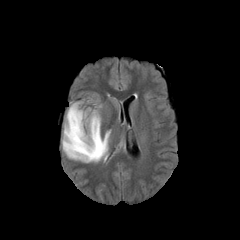
FLAIR MR.
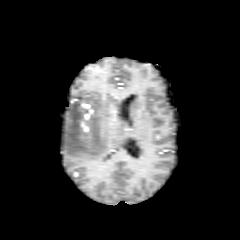
T1-weighted MR image of the same slice.
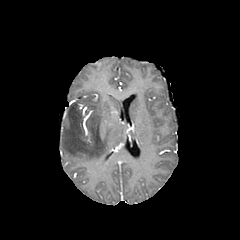
Post-contrast T1-weighted MR image.
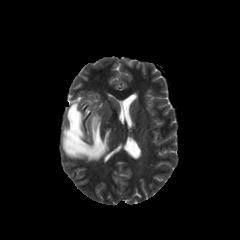
T2-weighted MRI.
Brain.
edema:
  - [x1=62, y1=102, x2=110, y2=162]